512x512 px | CT | Abdomen
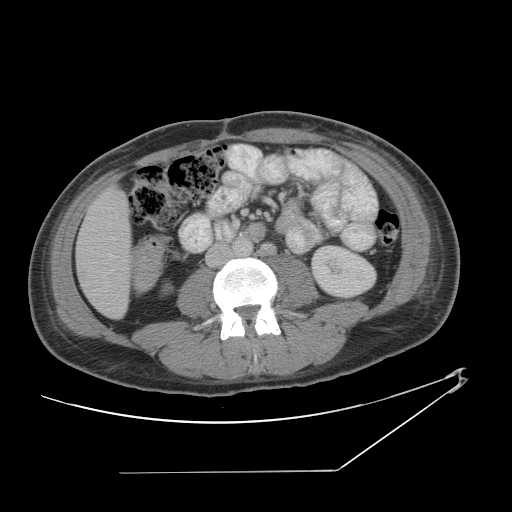
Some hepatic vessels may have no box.
{
  "hepatic_vessel": [
    "<bbox>109, 223, 110, 225</bbox>",
    "<bbox>109, 254, 111, 256</bbox>"
  ],
  "liver_tumor": [
    "<bbox>79, 270, 89, 280</bbox>"
  ]
}